FLAIR MR.
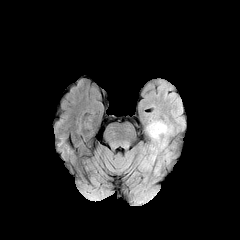
T1-weighted MRI.
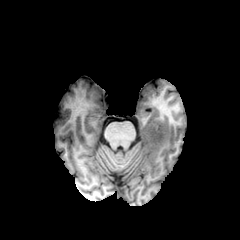
Post-contrast T1-weighted MRI.
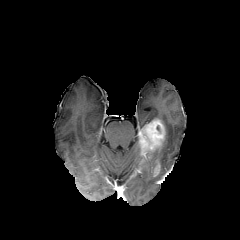
T2-weighted magnetic resonance.
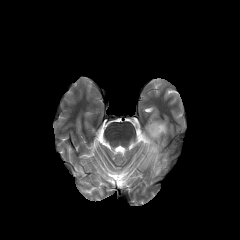
Head
Edema: bounding box 148:139:165:163.
Enhancing tumor: bounding box 140:120:165:161, 153:165:159:177.